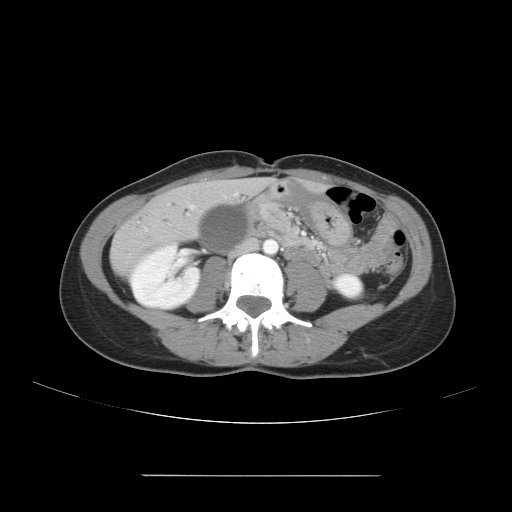
Abdomen; CT scan slice
pancreas:
  - left=259, top=201, right=295, bottom=237